Field of view 200 mm wide, 3.60 mm slice spacing, Prostate, Image size 320x320
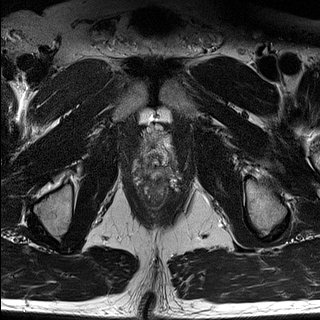
T2-weighted MR.
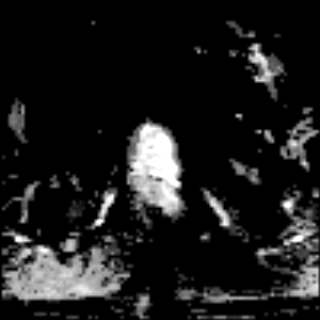
ADC MR.
Prostate peripheral zone: bounding box left=140, top=161, right=166, bottom=177.
Prostate transition zone: bounding box left=142, top=146, right=166, bottom=167.